FLAIR MR.
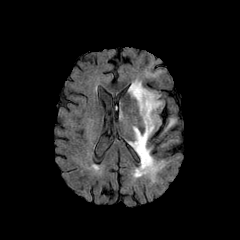
T1-weighted MRI.
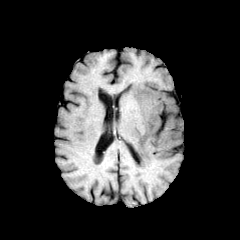
Post-contrast T1-weighted MR image.
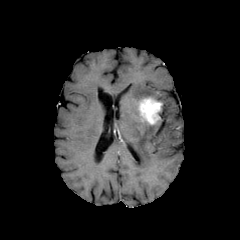
T2-weighted magnetic resonance.
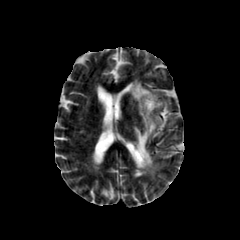
* enhancing tumor: x1=138, y1=96, x2=163, y2=125
* edema: x1=128, y1=122, x2=157, y2=177; x1=167, y1=116, x2=176, y2=129; x1=128, y1=79, x2=159, y2=107